Head
FLAIR MRI.
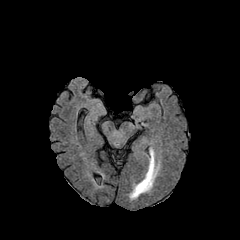
T1-weighted MRI.
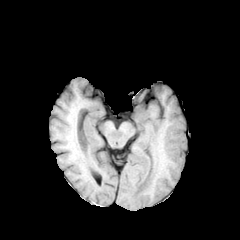
Post-contrast T1-weighted magnetic resonance.
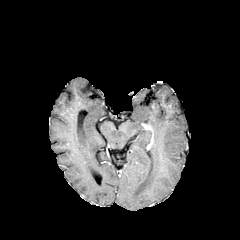
T2-weighted MRI.
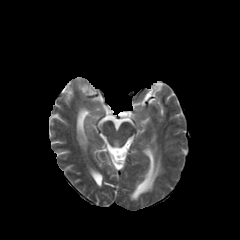
<segmentation>
  <edema>left=130, top=149, right=158, bottom=200</edema>
</segmentation>